320x320 px | Slice index 95 | MR | Heart

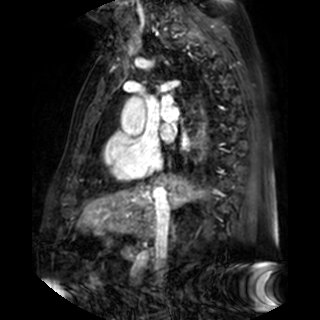 left atrium: box=[162, 126, 172, 140]